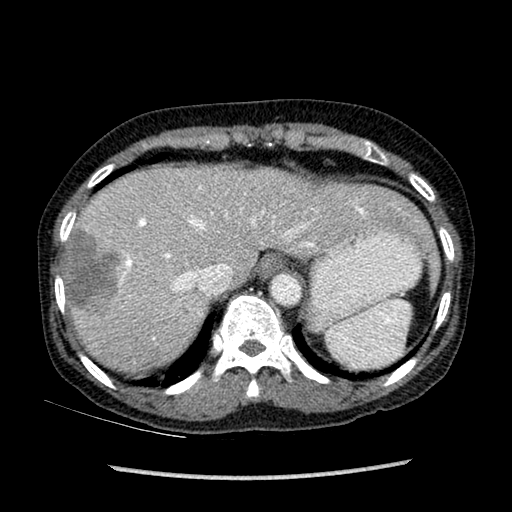 CT slice; Image size 512x512

Annotated regions:
- liver: (67,163,437,371)
- hepatic lesion: (60,225,127,314)